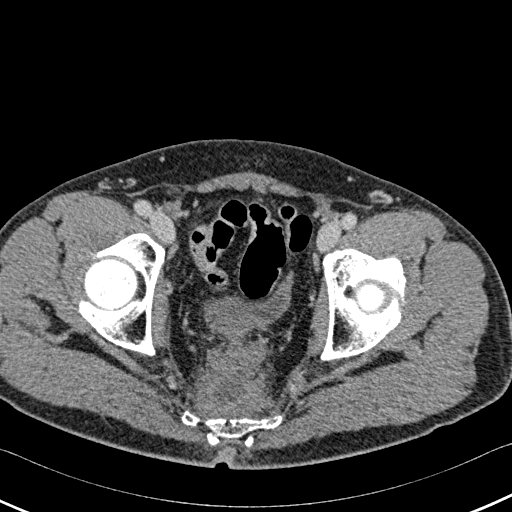 512x512 px, CT image
Bone — region(243, 433, 256, 445); region(182, 411, 199, 427); region(321, 249, 405, 359); region(78, 233, 164, 355); region(205, 416, 281, 444).